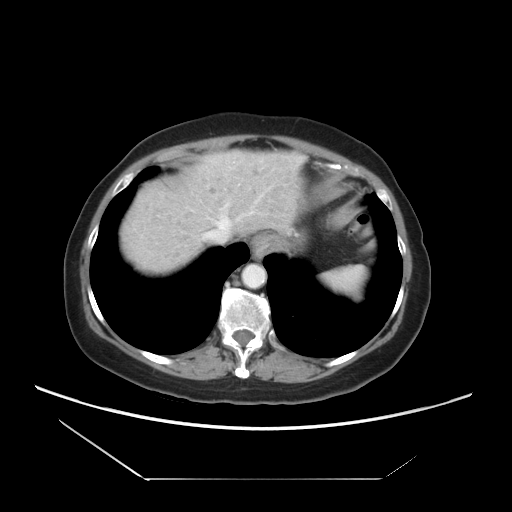
Computed tomography

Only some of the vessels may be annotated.
hepatic vessel: [x1=249, y1=211, x2=252, y2=213], [x1=257, y1=197, x2=260, y2=200], [x1=202, y1=224, x2=228, y2=241], [x1=226, y1=203, x2=228, y2=205], [x1=238, y1=216, x2=241, y2=219], [x1=245, y1=214, x2=248, y2=214], [x1=220, y1=216, x2=226, y2=220]